FLAIR MR.
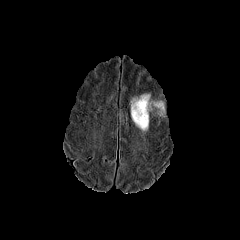
T1-weighted magnetic resonance.
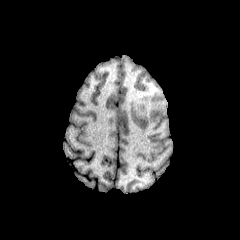
Post-contrast T1-weighted MRI.
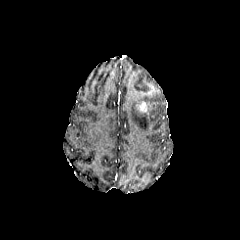
T2-weighted MR image.
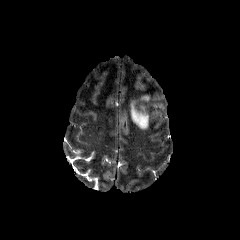
Brain.
<segmentation>
  <edema>(131, 94, 162, 129)</edema>
  <enhancing_tumor>(139, 102, 146, 112)</enhancing_tumor>
</segmentation>